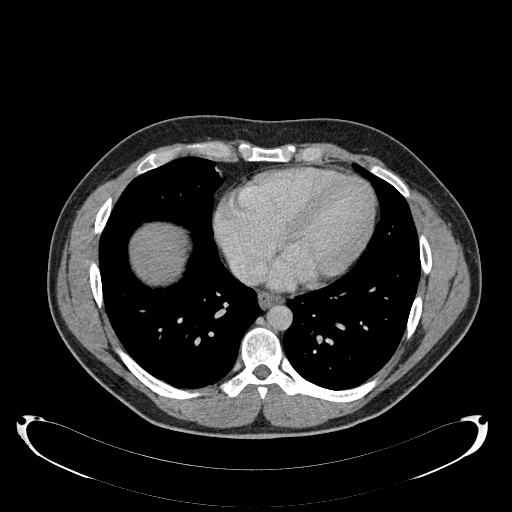 CT image

Liver — x1=131, y1=225, x2=184, y2=282.